Image size 240x240; Brain
FLAIR MRI.
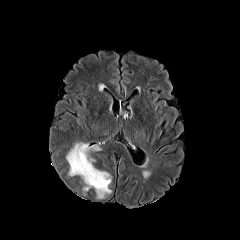
T1-weighted MR.
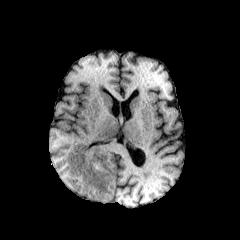
Post-contrast T1-weighted MR image.
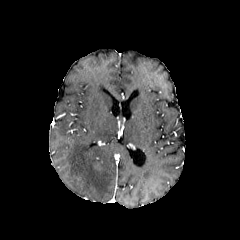
T2-weighted MRI.
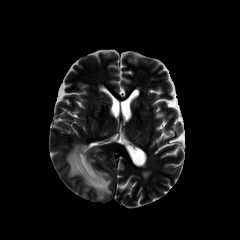
edema:
  - (left=66, top=143, right=111, bottom=199)